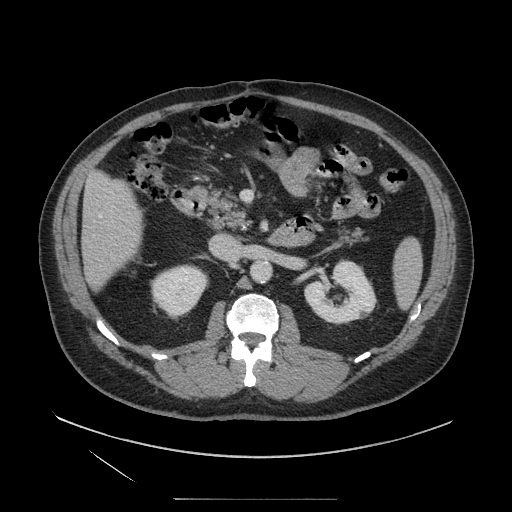 Abdomen; CT slice
<segmentation>
  <pancreas>(334, 226, 371, 247), (205, 187, 252, 233)</pancreas>
</segmentation>